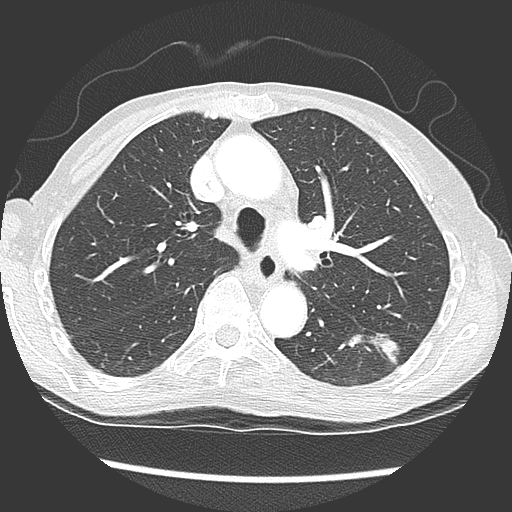 Computed tomography | Chest
lung tumor: <bbox>347, 333, 401, 364</bbox>